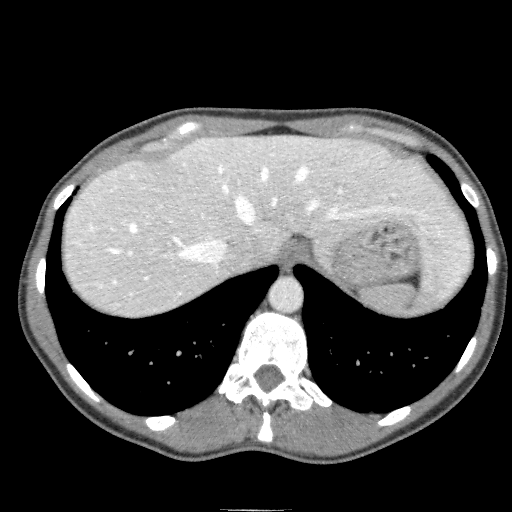

CT slice | Abdomen
Liver at box(64, 134, 469, 317).